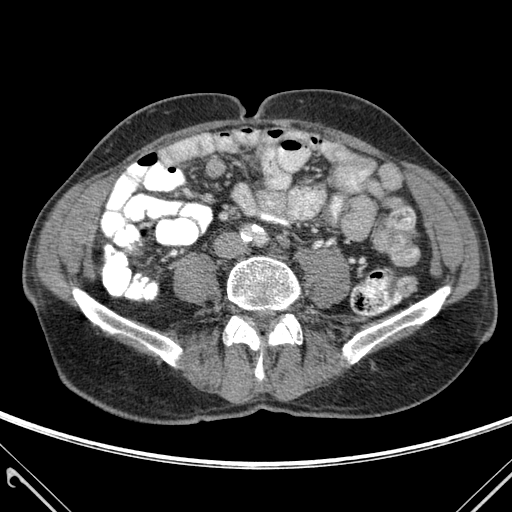 512x512 px, Computed tomography

6 bone regions are bounded by (x1=269, y1=314, x2=301, y2=344), (x1=255, y1=355, x2=263, y2=379), (x1=227, y1=257, x2=299, y2=309), (x1=343, y1=287, x2=449, y2=363), (x1=225, y1=316, x2=259, y2=349), (x1=73, y1=289, x2=181, y2=365).